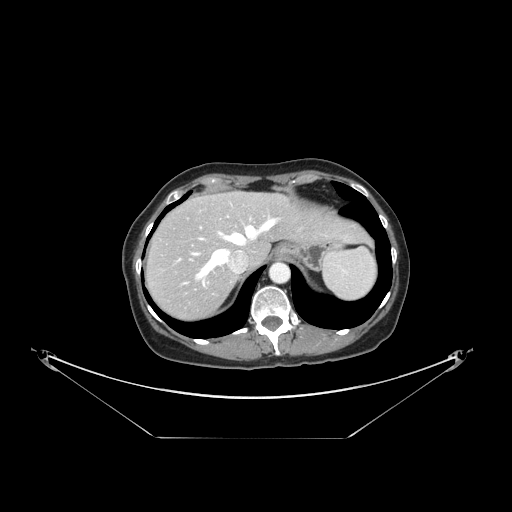

CT slice.
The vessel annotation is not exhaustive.
<segmentation>
  <hepatic_vessel>(x1=246, y1=226, x2=255, y2=237), (x1=219, y1=233, x2=221, y2=235), (x1=225, y1=233, x2=244, y2=243), (x1=262, y1=220, x2=274, y2=229)</hepatic_vessel>
</segmentation>